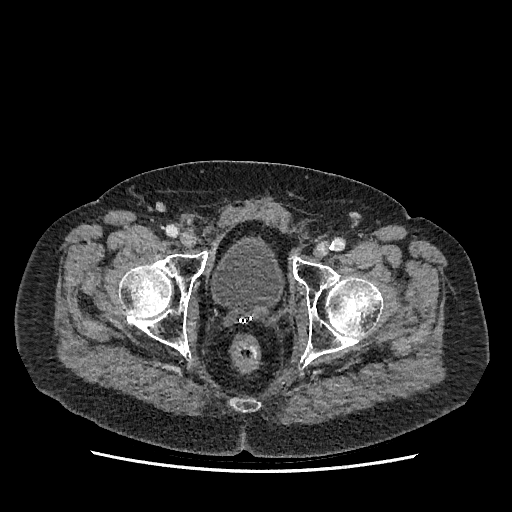

CT slice; 512x512

Urinary bladder at region(211, 242, 281, 313).